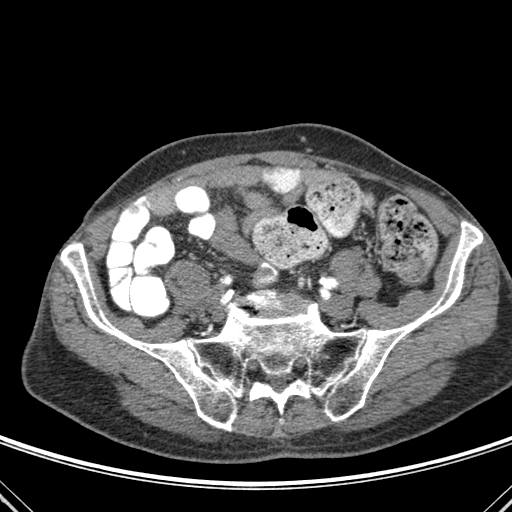
CT.
bone: (60, 221, 482, 430)